FLAIR magnetic resonance.
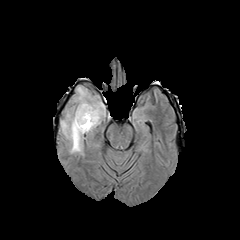
T1-weighted MRI.
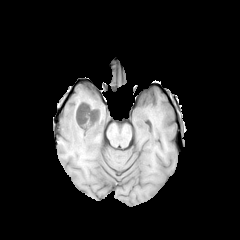
Post-contrast T1-weighted magnetic resonance.
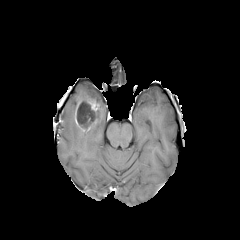
T2-weighted magnetic resonance.
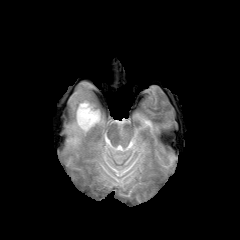
Non-enhancing tumor core — (75,101,99,130).
Enhancing tumor — (89,102,97,111).
Edema — (62,87,105,154).